Computed tomography

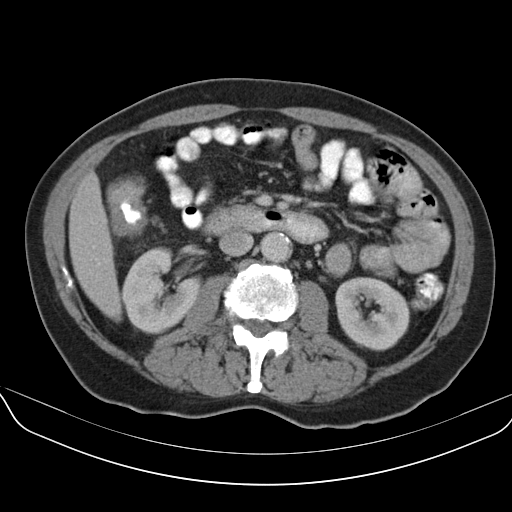 <segmentation>
  <colon_tumor>left=106, top=181, right=146, bottom=237</colon_tumor>
</segmentation>